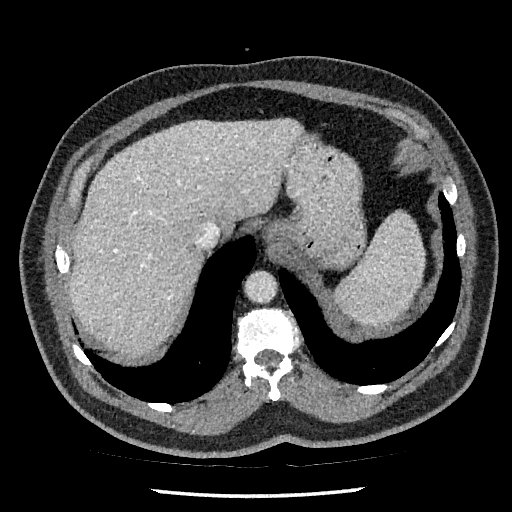 Image size 512x512; Computed tomography

<segmentation>
  <liver>[x1=70, y1=119, x2=299, y2=356]</liver>
</segmentation>